FLAIR MRI.
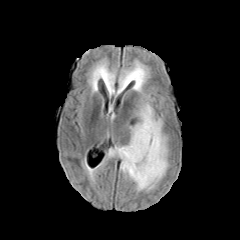
T1-weighted magnetic resonance.
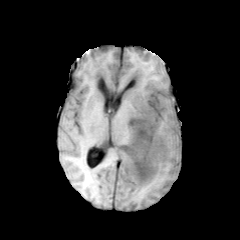
Post-contrast T1-weighted MRI.
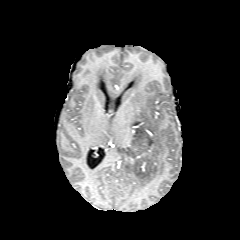
T2-weighted MRI.
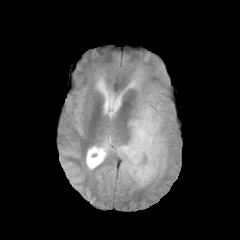
Head
<segmentation>
  <non-enhancing_tumor_core>148 106 153 121, 118 118 157 186</non-enhancing_tumor_core>
  <edema>94 68 108 84, 108 60 168 190</edema>
</segmentation>